Image size 240x240
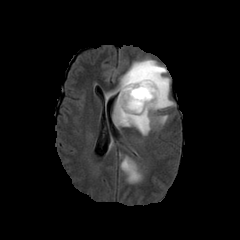
FLAIR MRI.
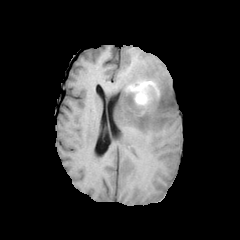
T1-weighted magnetic resonance.
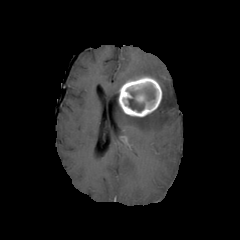
Post-contrast T1-weighted MRI.
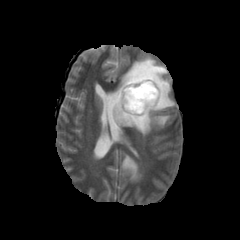
T2-weighted magnetic resonance.
The non-enhancing tumor core is bounded by bbox(128, 87, 154, 111). 3 edema regions are bounded by bbox(121, 156, 140, 181); bbox(116, 58, 173, 111); bbox(114, 97, 169, 135). 2 enhancing tumor regions are located at bbox(119, 76, 162, 117); bbox(135, 94, 144, 102).